CT image; Field of view 432 mm wide, 0.70 mm slice spacing; Liver; Slice 567 of 986 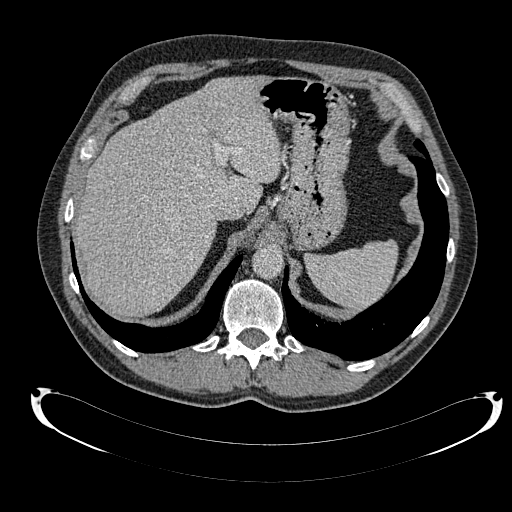 Liver: (x1=75, y1=75, x2=281, y2=316).